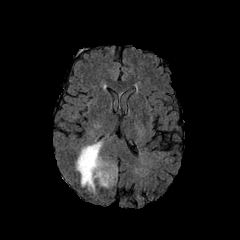
FLAIR magnetic resonance.
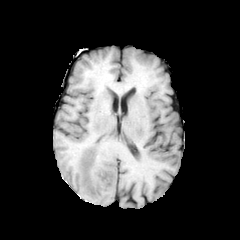
T1-weighted MRI of the same slice.
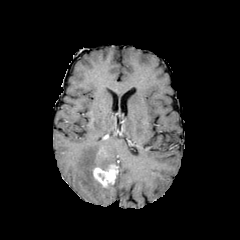
Post-contrast T1-weighted MR of the same slice.
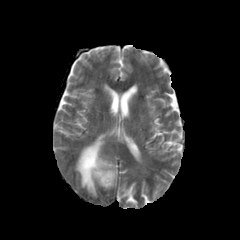
T2-weighted MR.
240x240 px.
The edema lies within x1=75, y1=141, x2=107, y2=193. The enhancing tumor appears at x1=92, y1=164, x2=117, y2=187.